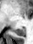

MRI, Medial temporal lobe

Segmented structures:
* posterior hippocampus: box(14, 27, 25, 36)